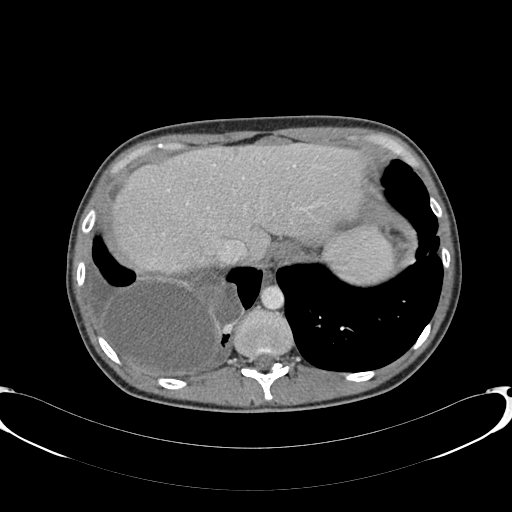 CT | 512x512 px
Segmented structures:
* liver: 114,144,369,272